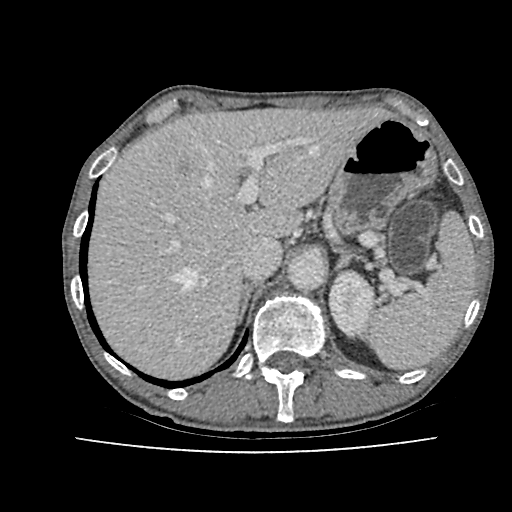 CT image. The liver is at x1=89 y1=109 x2=381 y2=378. The kidney is bounded by x1=330 y1=275 x2=372 y2=334.